Brain
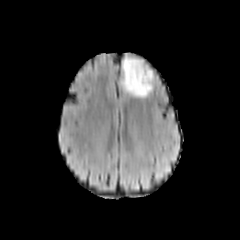
FLAIR MR.
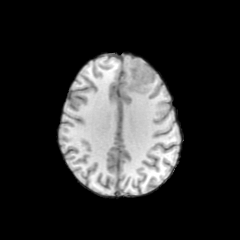
T1-weighted magnetic resonance.
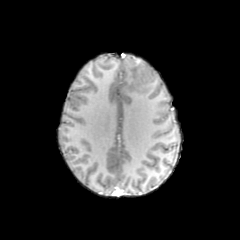
Post-contrast T1-weighted magnetic resonance.
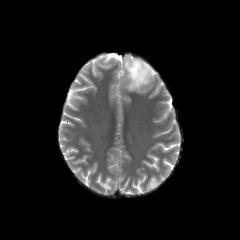
T2-weighted MR.
The edema is bounded by [122, 57, 150, 96]. The non-enhancing tumor core lies within [130, 61, 154, 91].